FLAIR MR.
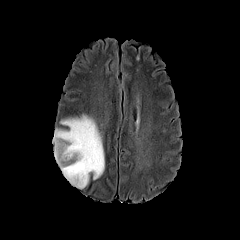
T1-weighted MR image.
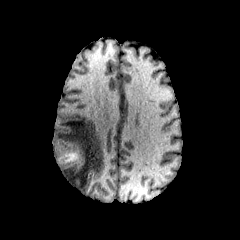
Post-contrast T1-weighted MR.
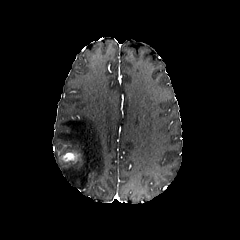
T2-weighted MR image.
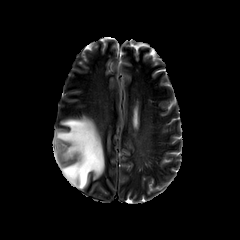
<segmentation>
  <non-enhancing_tumor_core>region(55, 149, 82, 169)</non-enhancing_tumor_core>
  <enhancing_tumor>region(61, 150, 82, 162)</enhancing_tumor>
  <edema>region(52, 115, 105, 189)</edema>
</segmentation>